Slice 483 of 841; Computed tomography 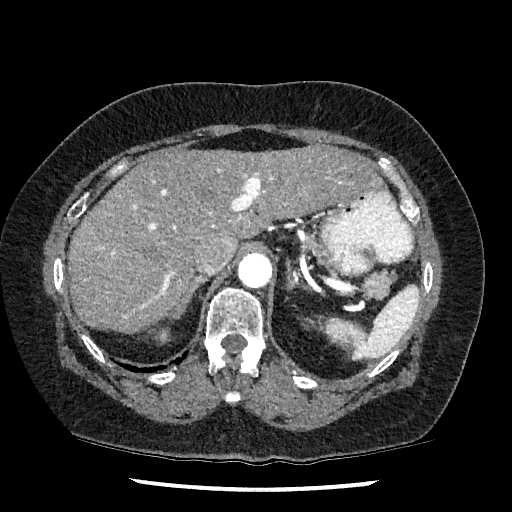

Liver = (left=67, top=145, right=384, bottom=330).